FLAIR MR image.
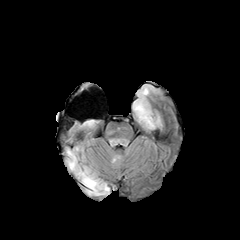
T1-weighted MR.
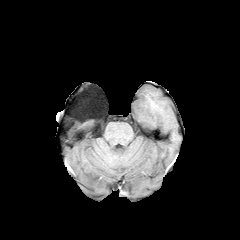
Post-contrast T1-weighted MR image.
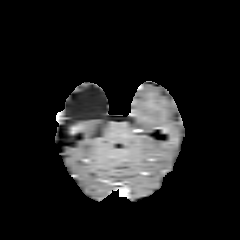
T2-weighted MRI.
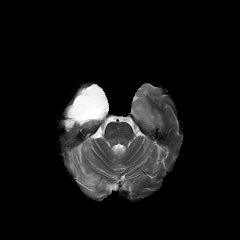
Brain, 240x240 px
2 edema regions are located at x1=134, y1=102, x2=151, y2=122; x1=67, y1=148, x2=110, y2=195.